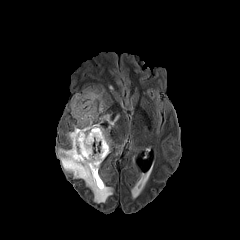
FLAIR magnetic resonance.
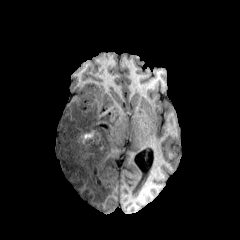
T1-weighted MR image of the same slice.
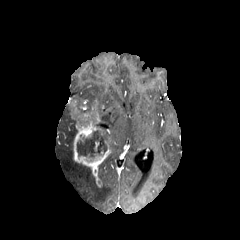
Post-contrast T1-weighted MR image.
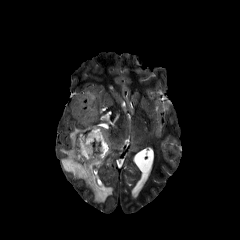
T2-weighted MR image of the same slice.
240x240 px | Brain
Segmented structures:
* non-enhancing tumor core: rect(73, 93, 94, 112); rect(77, 130, 107, 155)
* enhancing tumor: rect(69, 99, 116, 170)
* edema: rect(65, 128, 77, 146); rect(99, 113, 119, 130); rect(83, 90, 105, 113); rect(56, 146, 112, 203)